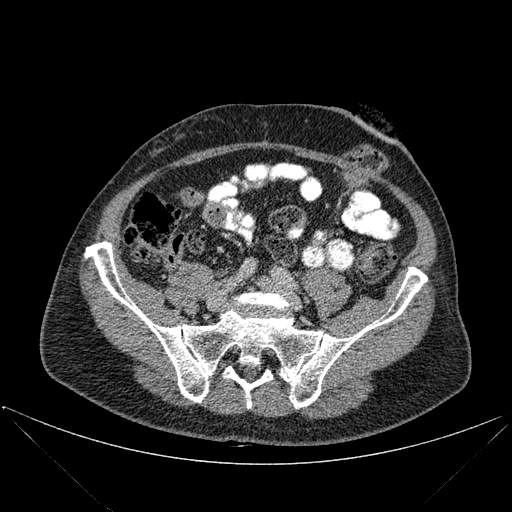
CT

Bone: bbox(224, 366, 272, 408); bbox(85, 242, 427, 408).